CT | Field of view 411x411 mm 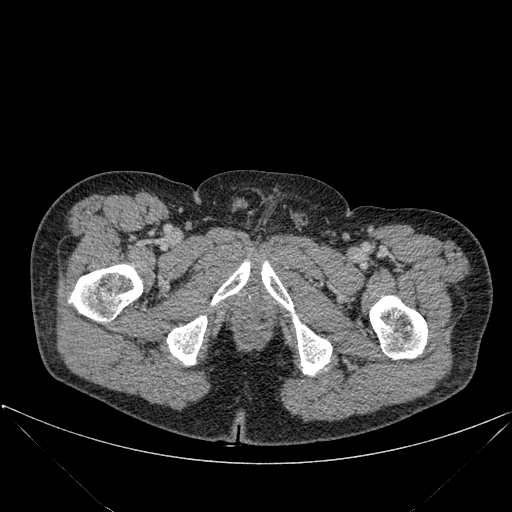

<segmentation>
  <bone>box(167, 316, 207, 364); box(211, 260, 250, 305); box(369, 295, 427, 359); box(68, 264, 142, 321); box(261, 261, 331, 375)</bone>
</segmentation>